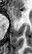

Hippocampus | MR

Segmented structures:
* anterior hippocampus: [10,6,21,20]